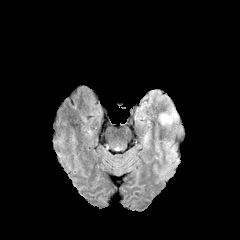
FLAIR MRI.
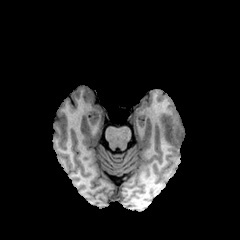
T1-weighted MR image.
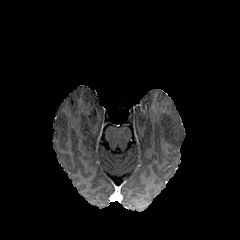
Post-contrast T1-weighted MR.
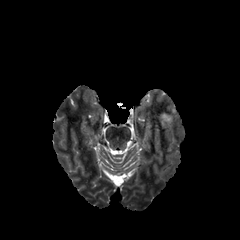
T2-weighted magnetic resonance.
Brain.
Segmented structures:
- edema: x1=159 y1=114 x2=172 y2=123